Brain, 240x240 px
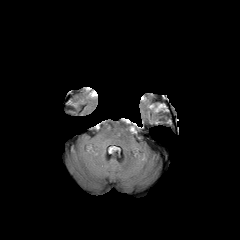
FLAIR MR.
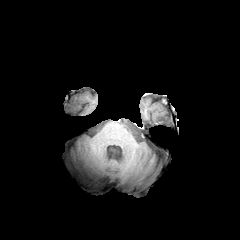
T1-weighted magnetic resonance.
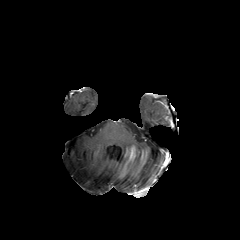
Post-contrast T1-weighted MR image.
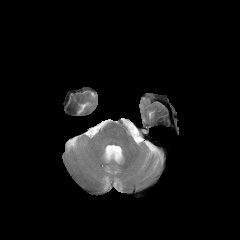
T2-weighted magnetic resonance.
2 edema regions are located at bbox=[126, 122, 135, 135]; bbox=[101, 144, 113, 158]. The non-enhancing tumor core is located at bbox=[107, 147, 118, 156].